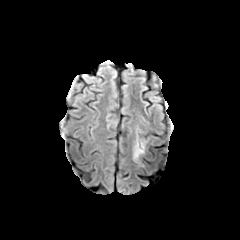
FLAIR MR.
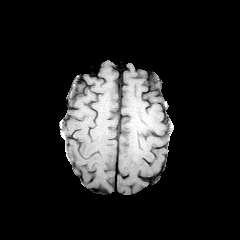
T1-weighted MRI.
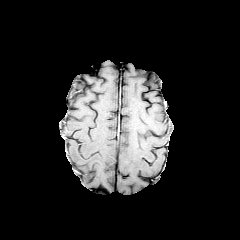
Same slice, post-contrast T1-weighted MRI.
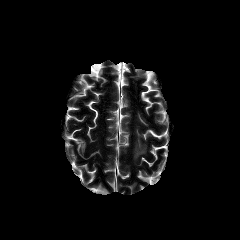
Same slice, T2-weighted MR image.
Head | Image size 240x240
The edema lies within [x1=134, y1=142, x2=143, y2=157].